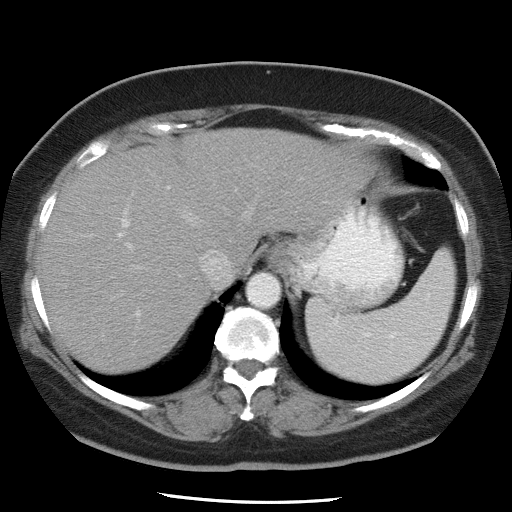

Liver, Computed tomography

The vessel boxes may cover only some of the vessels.
{"hepatic_vessel": ["bbox(183, 212, 201, 226)", "bbox(119, 233, 121, 234)", "bbox(141, 266, 148, 269)", "bbox(128, 266, 135, 270)", "bbox(202, 250, 230, 286)", "bbox(123, 221, 129, 225)", "bbox(244, 203, 254, 216)"]}